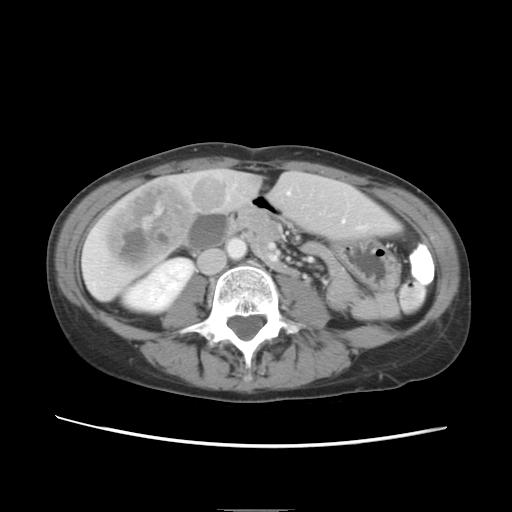
512x512 px, CT image

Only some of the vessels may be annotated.
4 hepatic vessel regions appear at rect(288, 191, 289, 193); rect(342, 219, 344, 221); rect(227, 196, 229, 197); rect(90, 281, 95, 284). The liver tumor is located at rect(104, 179, 193, 272).